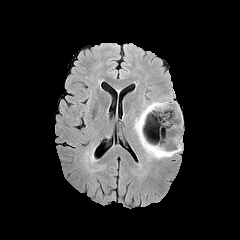
FLAIR magnetic resonance.
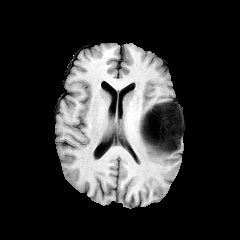
Same slice, T1-weighted MRI.
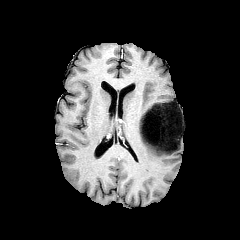
Post-contrast T1-weighted MR image.
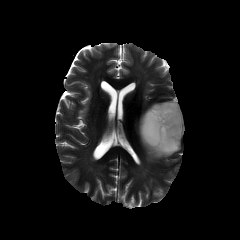
T2-weighted MR.
Image size 240x240 | Brain
{"non-enhancing_tumor_core": ["(x1=150, y1=102, x2=180, y2=151)"], "edema": ["(x1=135, y1=101, x2=183, y2=159)"]}